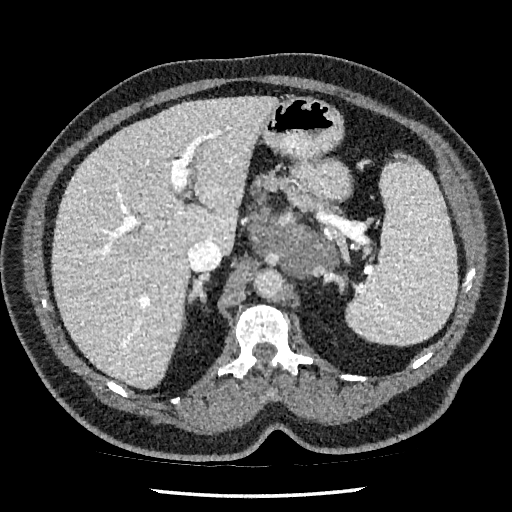

CT scan slice

Liver — region(52, 97, 276, 387).